512x512. CT image.
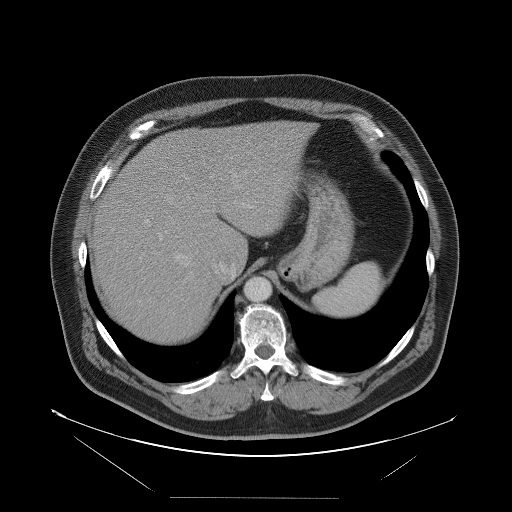
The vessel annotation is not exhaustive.
Findings:
* hepatic vessel: (x1=216, y1=271, x2=217, y2=272), (x1=176, y1=254, x2=184, y2=263), (x1=145, y1=220, x2=150, y2=225), (x1=219, y1=263, x2=222, y2=266), (x1=159, y1=233, x2=162, y2=239), (x1=211, y1=176, x2=212, y2=177), (x1=138, y1=300, x2=140, y2=301)